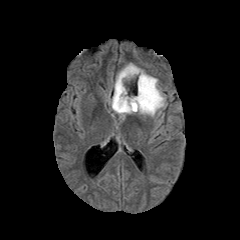
FLAIR MR image.
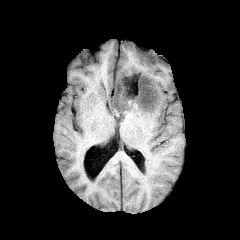
Same slice, T1-weighted magnetic resonance.
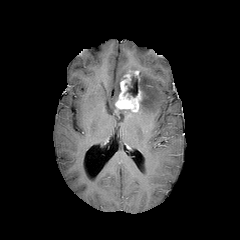
Post-contrast T1-weighted MRI.
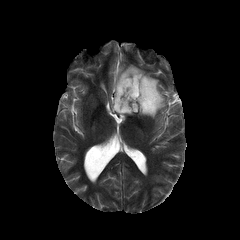
Same slice, T2-weighted MR.
Non-enhancing tumor core — [113, 83, 120, 109], [125, 74, 154, 109].
Enhancing tumor — [115, 70, 142, 111].
Edema — [109, 62, 166, 120].